CT scan slice; Slice 262 of 432
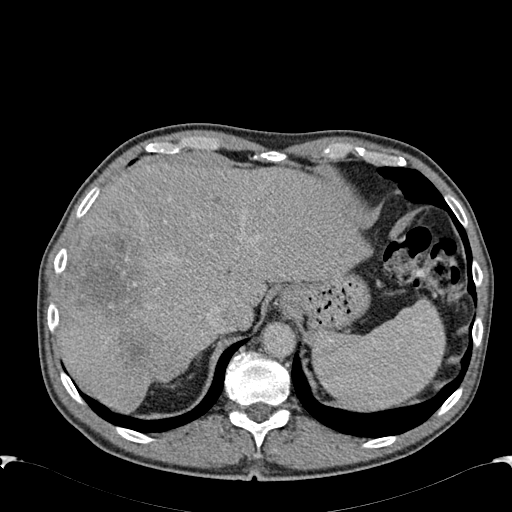

Liver at box(56, 164, 372, 409).
Focal liver lesion at box(117, 330, 156, 368); box(64, 230, 144, 322).